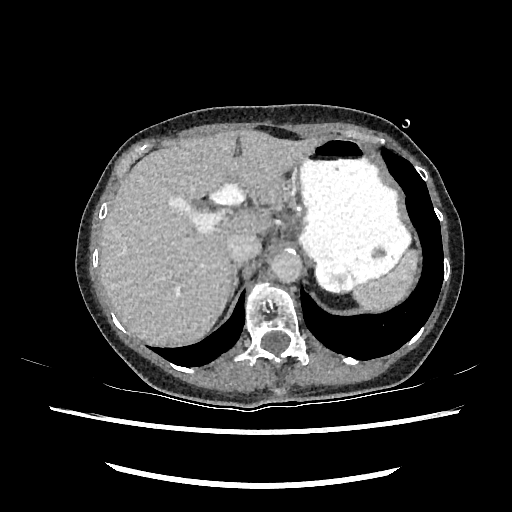
Computed tomography.

Liver = bbox(101, 130, 318, 344).